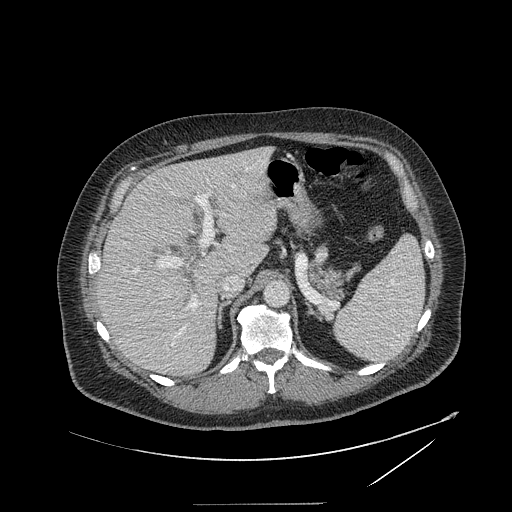

Abdomen | CT

Annotated regions:
- pancreas: region(309, 264, 341, 297)